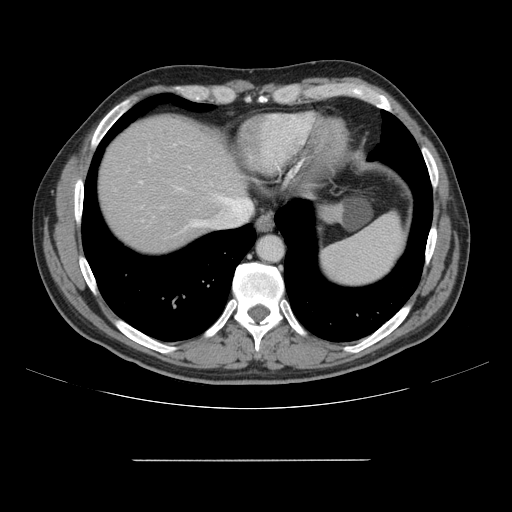
CT
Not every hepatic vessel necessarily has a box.
* hepatic vessel: bbox(140, 181, 142, 182); bbox(142, 219, 143, 221); bbox(179, 220, 205, 232); bbox(175, 187, 181, 189); bbox(213, 194, 232, 203)